Brain.
FLAIR MR image.
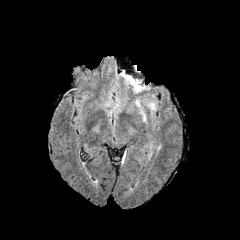
T1-weighted MR.
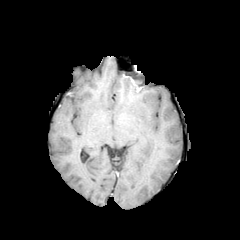
Post-contrast T1-weighted MR image.
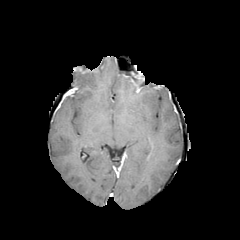
T2-weighted magnetic resonance.
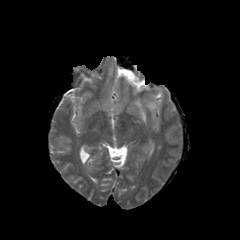
* edema: x1=134, y1=93, x2=157, y2=121; x1=120, y1=72, x2=150, y2=93